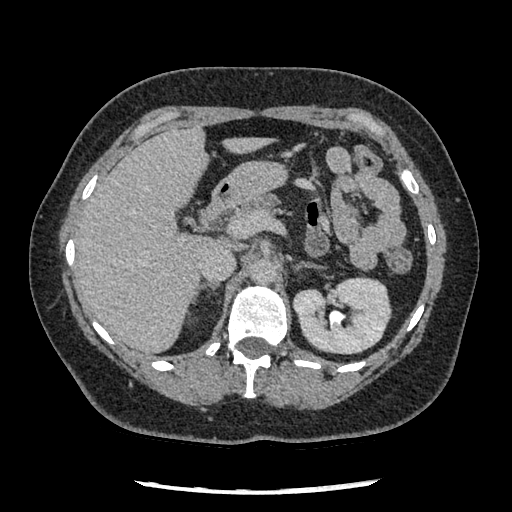 Abdomen; CT image; 512x512
Pancreas = bbox(234, 195, 278, 218).